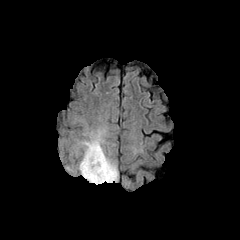
FLAIR magnetic resonance.
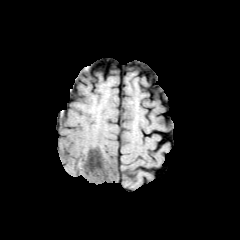
T1-weighted MRI.
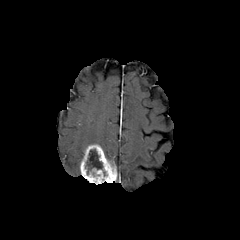
Post-contrast T1-weighted magnetic resonance of the same slice.
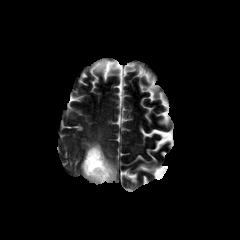
T2-weighted MRI.
240x240; Head
The edema is bounded by [65, 119, 118, 182]. The non-enhancing tumor core is located at [85, 150, 103, 174]. The enhancing tumor is at [80, 144, 117, 183].